CT, Image size 512x512, Liver

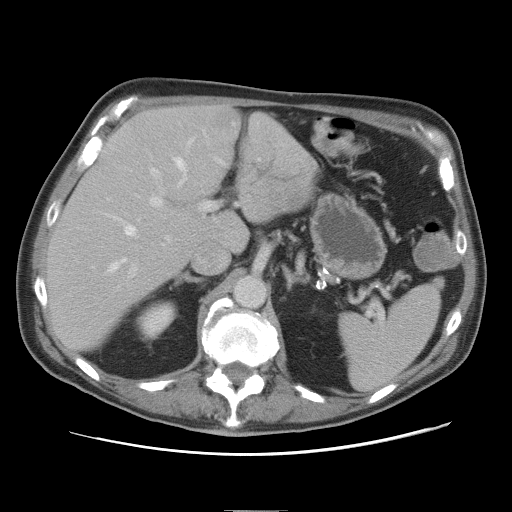
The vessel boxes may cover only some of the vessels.
hepatic_vessel:
  - [126, 225, 135, 235]
  - [218, 159, 225, 164]
  - [200, 205, 203, 208]
  - [176, 158, 185, 169]
  - [151, 168, 158, 176]
  - [179, 181, 183, 185]
  - [130, 267, 136, 274]
  - [109, 258, 125, 271]
  - [151, 197, 162, 206]
  - [167, 237, 169, 239]
  - [189, 140, 192, 143]